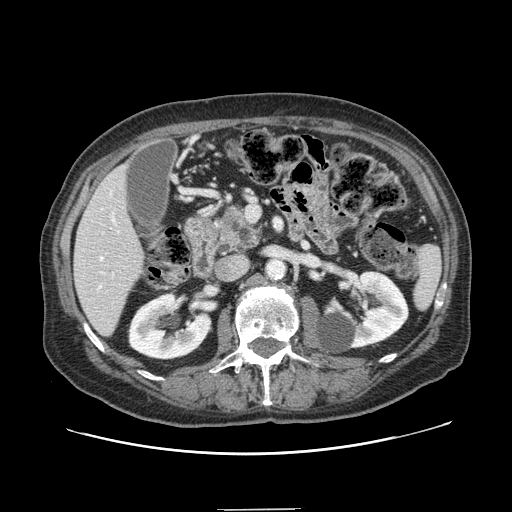
CT. Image size 512x512.
The pancreatic tumor lies within box=[220, 214, 241, 233]. The pancreas lies within box=[215, 199, 260, 255].